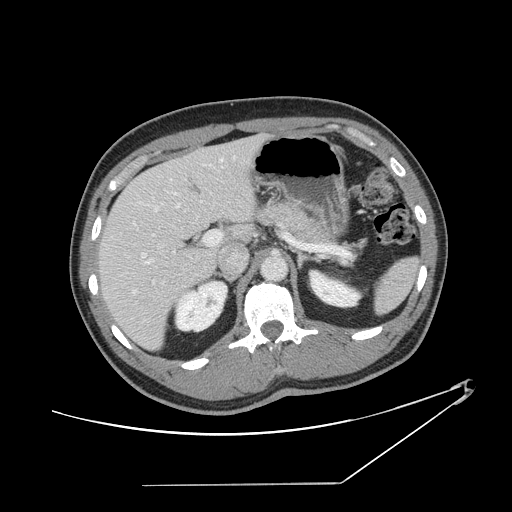

Abdomen. Computed tomography. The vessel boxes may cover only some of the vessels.
hepatic_vessel:
  - [204, 230, 221, 245]
  - [153, 280, 154, 282]
  - [127, 256, 129, 257]
  - [176, 204, 179, 207]
  - [133, 222, 135, 225]
  - [203, 164, 211, 165]
  - [153, 207, 158, 210]
  - [141, 253, 153, 262]
  - [133, 290, 136, 293]
  - [220, 158, 222, 161]
  - [136, 227, 137, 229]
  - [165, 190, 167, 191]
  - [161, 203, 163, 204]
  - [173, 251, 175, 252]
  - [170, 192, 177, 194]